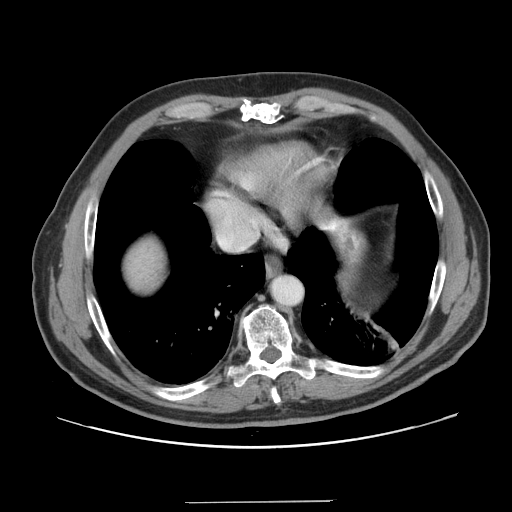
CT scan slice
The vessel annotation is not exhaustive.
<segmentation>
  <hepatic_vessel>bbox(219, 238, 230, 247); bbox(240, 246, 244, 248)</hepatic_vessel>
</segmentation>